512x512 px; Liver; Computed tomography
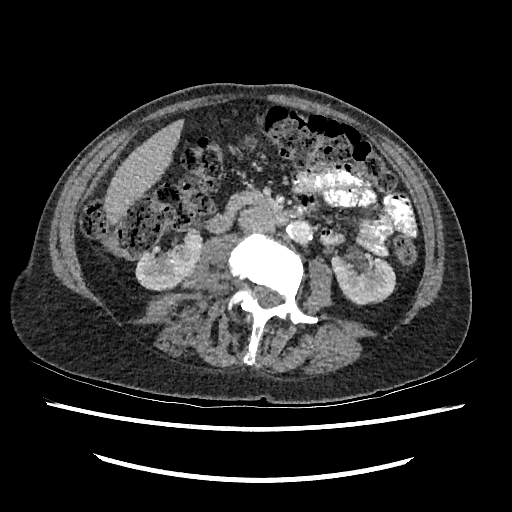
2 kidney regions appear at bbox(332, 257, 395, 303); bbox(136, 236, 200, 289). The liver is bounded by bbox(106, 120, 183, 220).